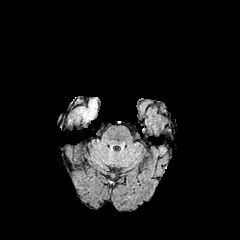
FLAIR magnetic resonance.
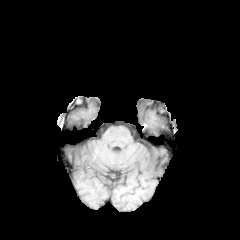
T1-weighted magnetic resonance of the same slice.
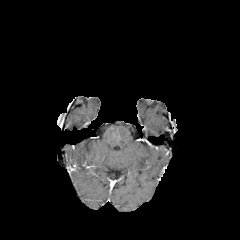
Post-contrast T1-weighted magnetic resonance.
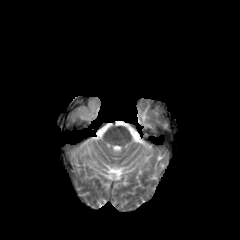
T2-weighted MR image of the same slice.
240x240 px
Edema at 83, 100, 96, 121.